Image width 37 mm. Slice 25 of 34. MR image.
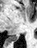
Posterior hippocampus at (left=8, top=33, right=19, bottom=41).